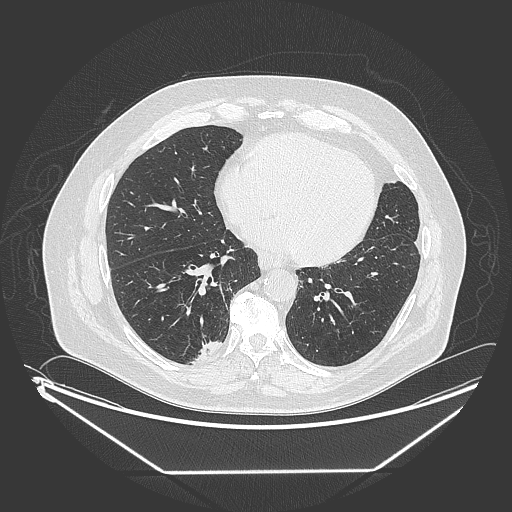 Chest, CT image

Findings:
* lung tumor: <bbox>192, 340, 222, 364</bbox>